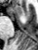

38x50 px; MR image

* anterior hippocampus: [7, 5, 22, 15]